Image width 240 mm; 240x240 px; Brain
FLAIR MR image.
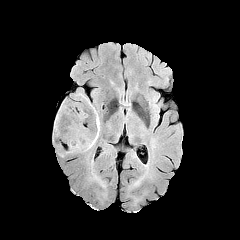
T1-weighted magnetic resonance.
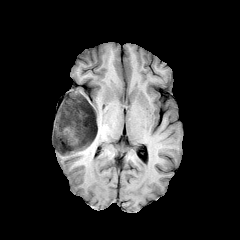
Post-contrast T1-weighted magnetic resonance.
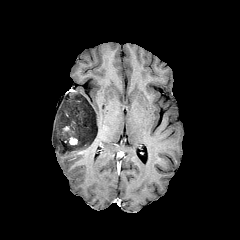
T2-weighted MRI.
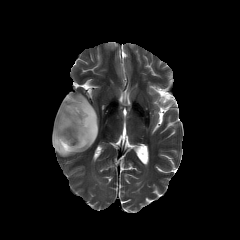
The non-enhancing tumor core is located at left=54, top=94, right=97, bottom=151. The edema is at left=54, top=136, right=91, bottom=156. The enhancing tumor appears at left=68, top=137, right=77, bottom=144.